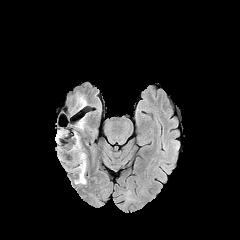
FLAIR MR.
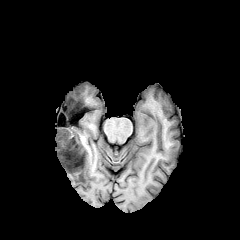
T1-weighted MR.
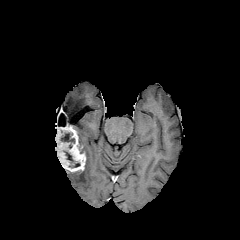
Post-contrast T1-weighted MRI.
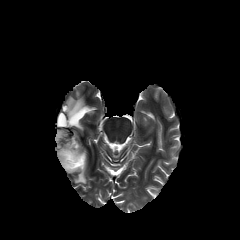
T2-weighted MR.
240x240 px
The enhancing tumor is bounded by 56 125 85 171. 3 edema regions appear at 72 158 87 183, 68 95 86 115, 74 116 84 136. 2 non-enhancing tumor core regions appear at 68 100 80 108, 60 130 75 144.